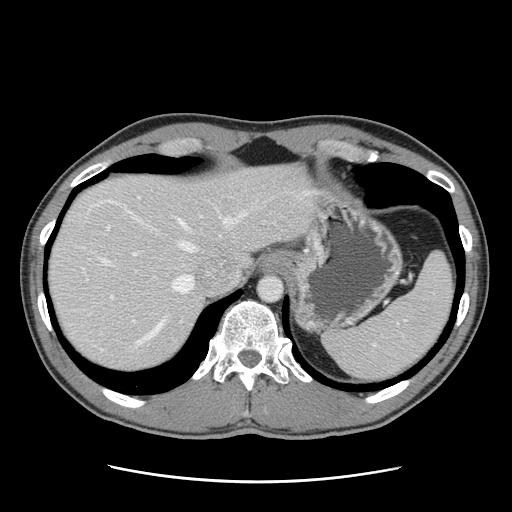

CT; Image size 512x512
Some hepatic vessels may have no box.
Findings:
• hepatic vessel: x1=223 y1=211 x2=246 y2=225, x1=176 y1=217 x2=187 y2=228, x1=100 y1=259 x2=110 y2=263, x1=121 y1=204 x2=127 y2=209, x1=86 y1=277 x2=87 y2=280, x1=132 y1=253 x2=135 y2=255, x1=92 y1=204 x2=96 y2=205, x1=134 y1=321 x2=163 y2=345, x1=132 y1=320 x2=134 y2=321, x1=172 y1=275 x2=193 y2=293, x1=106 y1=226 x2=109 y2=229, x1=103 y1=200 x2=116 y2=202, x1=138 y1=196 x2=139 y2=197, x1=83 y1=270 x2=84 y2=272, x1=179 y1=242 x2=193 y2=251